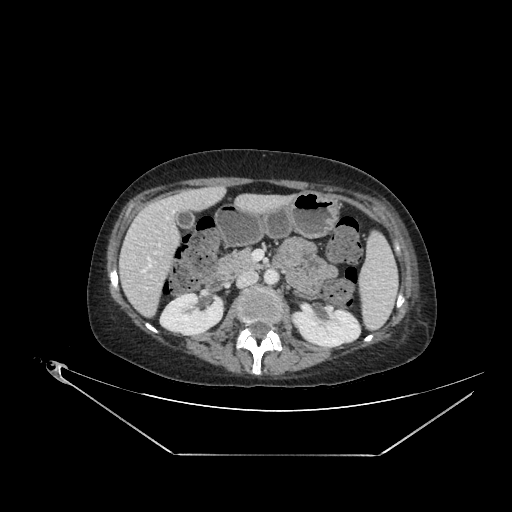

CT scan slice. Segmented structures:
* kidney: [x1=293, y1=306, x2=360, y2=346], [x1=161, y1=294, x2=222, y2=334]
* liver: [x1=118, y1=186, x2=223, y2=317]